Slice 72 of 137. CT. 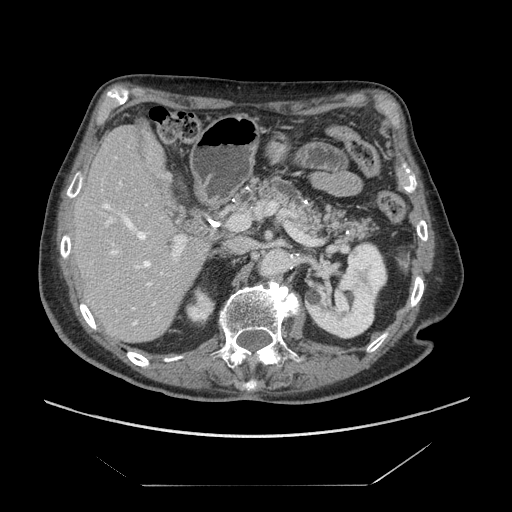 pancreas: left=215, top=172, right=381, bottom=245